Abdomen. CT scan slice. Field of view 460 mm wide, 2.50 mm slice spacing. 512x512 px.
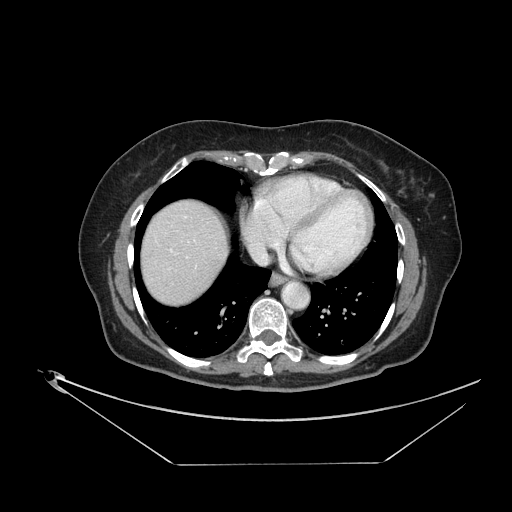
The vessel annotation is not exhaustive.
Segmented structures:
* hepatic vessel: [251,246,267,263]